Image size 240x240, Slice 126 of 155, Field of view 240 mm wide, 1.00 mm slice spacing, Brain
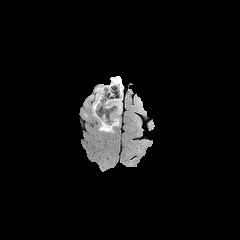
FLAIR MR image.
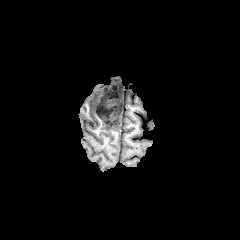
T1-weighted MRI of the same slice.
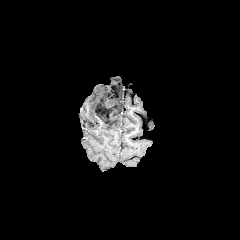
Post-contrast T1-weighted magnetic resonance.
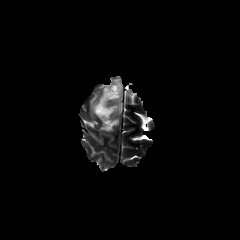
Same slice, T2-weighted magnetic resonance.
2 edema regions are bounded by (100, 79, 123, 132), (86, 87, 105, 117). 2 non-enhancing tumor core regions appear at (99, 118, 117, 130), (95, 96, 109, 117).